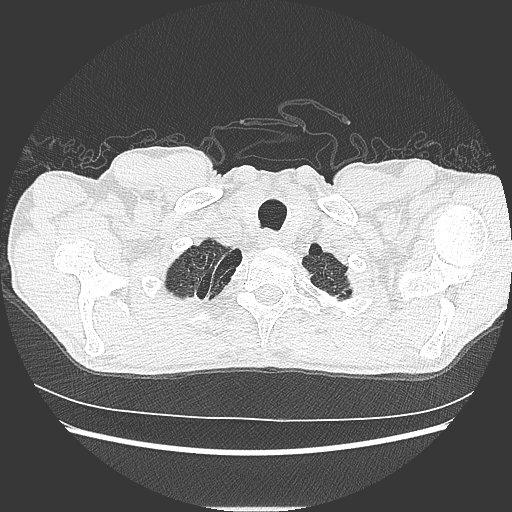
Computed tomography
Segmented structures:
• lung tumor: (x1=181, y1=289, x2=213, y2=300)